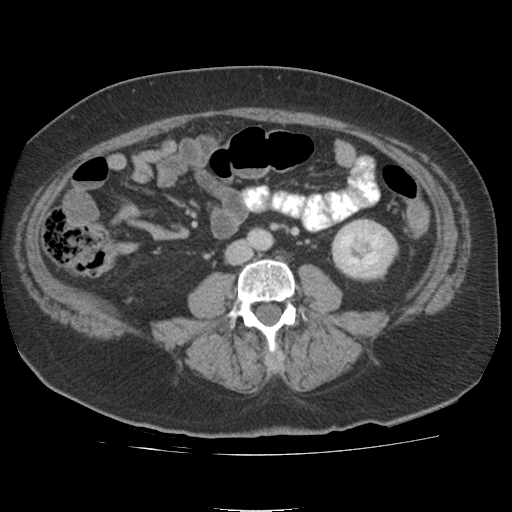 Abdomen, CT scan slice

The kidney is at rect(332, 221, 394, 276).